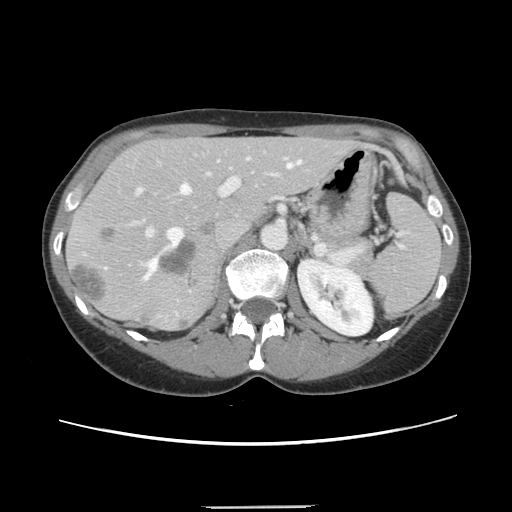

CT slice | Abdomen

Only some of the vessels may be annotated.
{"hepatic_vessel": ["l=246, t=157, r=248, b=159", "l=180, t=183, r=189, b=193", "l=297, t=161, r=300, b=163", "l=164, t=227, r=182, b=249", "l=134, t=220, r=143, b=223", "l=271, t=174, r=276, b=175", "l=284, t=157, r=286, b=159", "l=140, t=258, r=156, b=278", "l=219, t=177, r=238, b=195", "l=146, t=228, r=151, b=235", "l=287, t=162, r=292, b=167", "l=136, t=187, r=141, b=193", "l=206, t=173, r=209, b=174"], "liver_tumor": ["l=76, t=264, r=106, b=300", "l=102, t=228, r=114, b=237", "l=159, t=238, r=197, b=275"]}